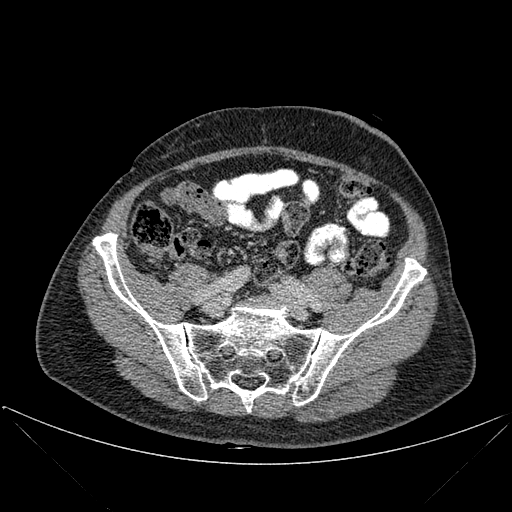 CT slice | Image size 512x512

{
  "bone": [
    "box(93, 233, 426, 412)"
  ]
}